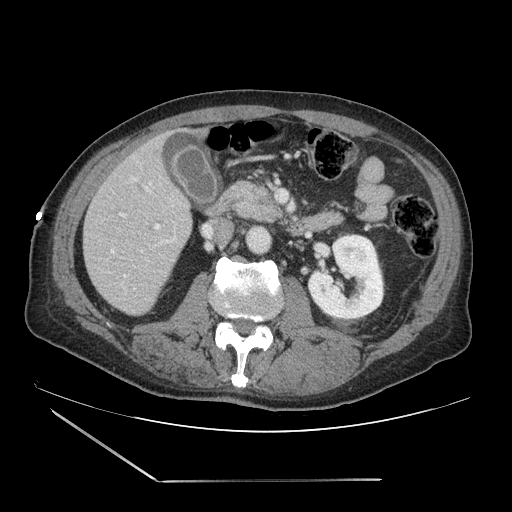

Computed tomography
pancreatic_tumor:
  - (254,189,271,203)
pancreas:
  - (236,183,280,222)